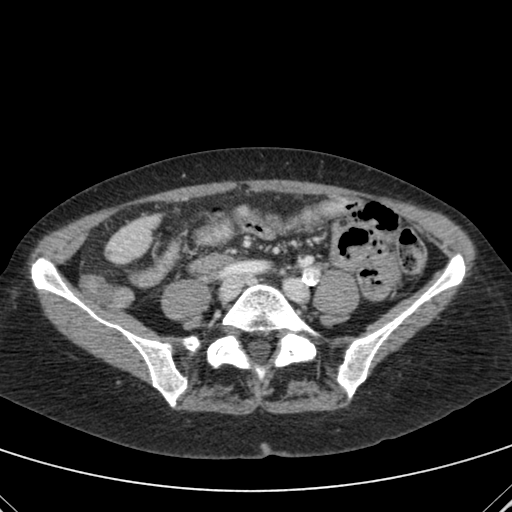
CT image, Abdomen

<segmentation>
  <liver><bbox>108, 216, 157, 262</bbox></liver>
  <liver_lesion><bbox>105, 248, 114, 255</bbox></liver_lesion>
</segmentation>